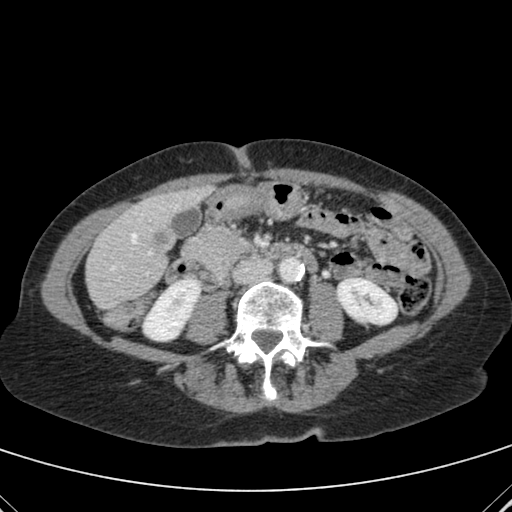 CT image; Liver; Image size 512x512
liver_lesion:
  - box=[150, 229, 172, 253]
kidney:
  - box=[143, 280, 199, 340]
  - box=[338, 278, 396, 323]
liver:
  - box=[86, 186, 206, 309]